FLAIR MR image.
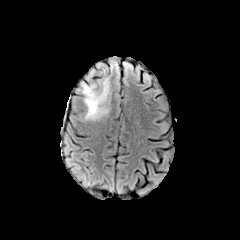
T1-weighted MRI.
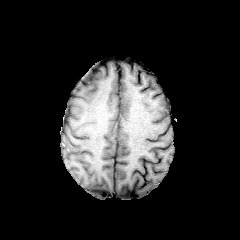
Post-contrast T1-weighted MRI.
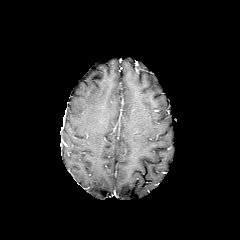
T2-weighted MR image.
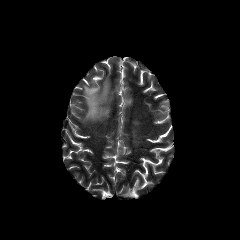
Image size 240x240. Brain.
The edema appears at rect(81, 78, 109, 120).